CT slice; Field of view 411 mm wide, 0.80 mm slice spacing
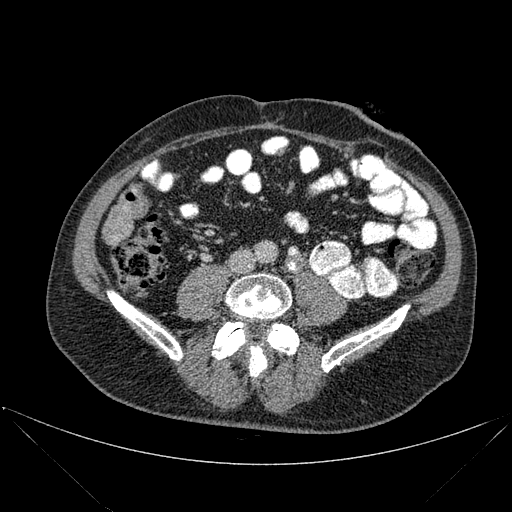 bone: <bbox>212, 322, 245, 359</bbox>, <bbox>107, 291, 182, 360</bbox>, <bbox>267, 323, 298, 354</bbox>, <bbox>321, 305, 409, 371</bbox>, <bbox>249, 345, 266, 376</bbox>, <bbox>226, 274, 291, 318</bbox>